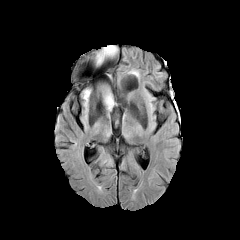
FLAIR MR.
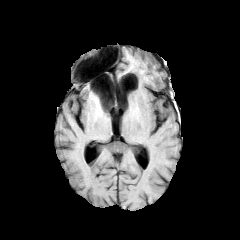
T1-weighted magnetic resonance.
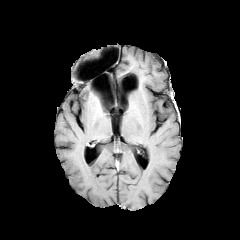
Same slice, post-contrast T1-weighted MR.
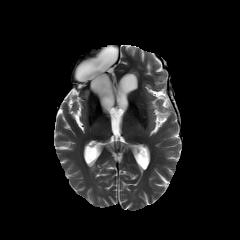
Same slice, T2-weighted magnetic resonance.
2 edema regions appear at bbox=[104, 46, 116, 54]; bbox=[102, 90, 113, 111].